Head; Slice 52 of 155
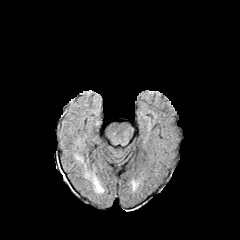
FLAIR magnetic resonance.
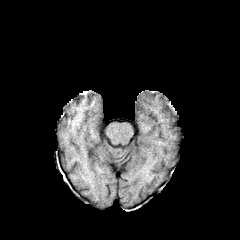
T1-weighted magnetic resonance of the same slice.
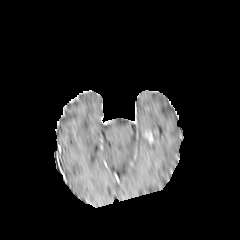
Same slice, post-contrast T1-weighted MRI.
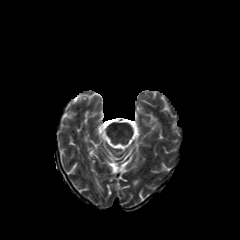
T2-weighted MR image.
The edema is bounded by [x1=92, y1=173, x2=101, y2=191].